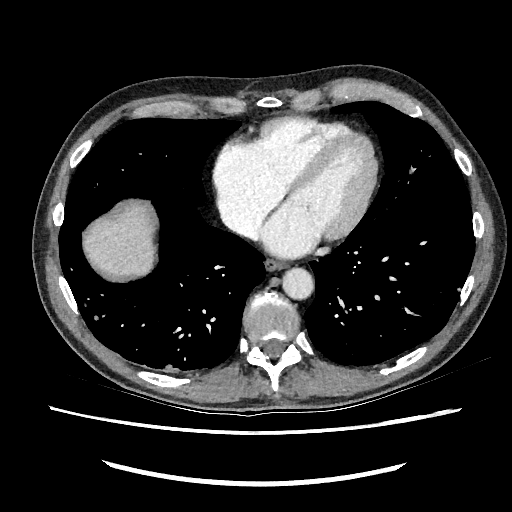
Abdomen | Computed tomography
Liver = <box>83,206,154,274</box>.